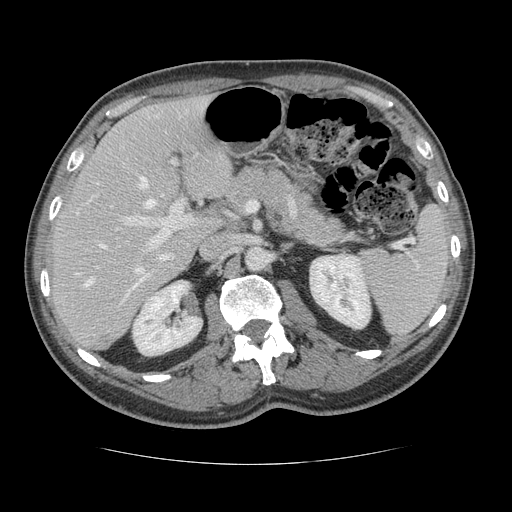 Abdomen, CT
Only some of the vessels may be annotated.
* liver tumor: box(96, 340, 109, 348)
* hepatic vessel (largest 15 of 16): box(149, 202, 192, 247); box(139, 176, 146, 187); box(96, 266, 98, 267); box(85, 278, 93, 285); box(99, 244, 105, 247); box(145, 199, 155, 207); box(89, 197, 92, 200); box(172, 160, 175, 163); box(94, 195, 96, 196); box(122, 266, 149, 301); box(124, 215, 149, 224); box(76, 210, 78, 214); box(159, 254, 173, 258); box(75, 272, 79, 274); box(97, 182, 98, 183)